Abdomen. Field of view 387 mm wide, 0.80 mm slice spacing. CT slice. 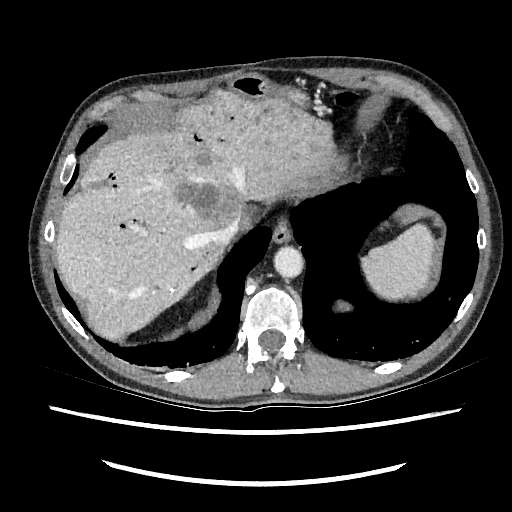 {
  "liver": [
    "56 91 333 337"
  ],
  "hepatic_lesion": [
    "240 213 250 227",
    "88 181 104 189",
    "178 180 229 224",
    "196 154 210 165",
    "168 159 179 171"
  ]
}